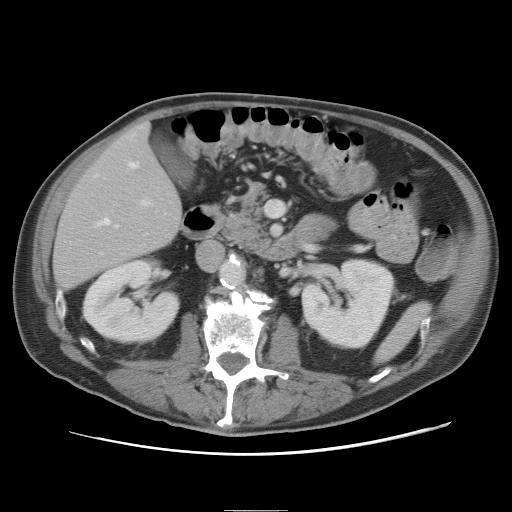
Liver, CT slice
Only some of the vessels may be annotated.
<segmentation>
  <hepatic_vessel>130, 162, 138, 168; 97, 219, 109, 225; 142, 200, 150, 205; 144, 123, 148, 127; 116, 225, 118, 227; 95, 175, 97, 176</hepatic_vessel>
</segmentation>